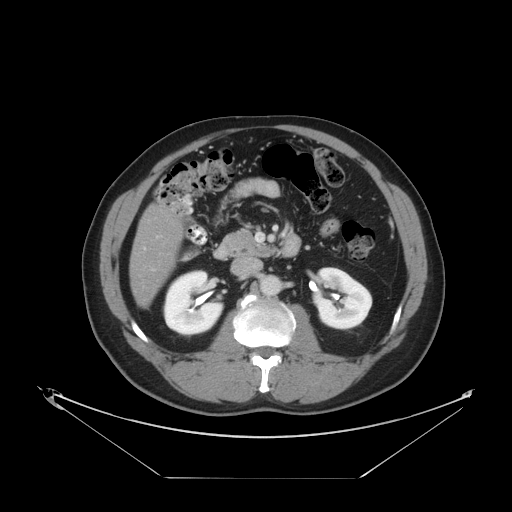
CT slice
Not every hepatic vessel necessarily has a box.
Findings:
* hepatic vessel: box=[143, 247, 145, 249]